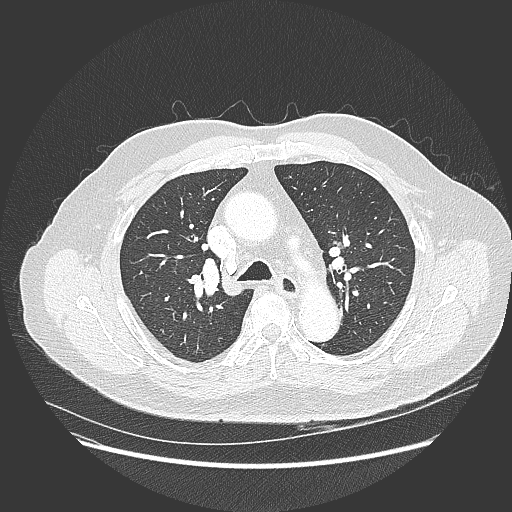 CT slice; 512x512
lung tumor: [x1=328, y1=238, x2=345, y2=253]